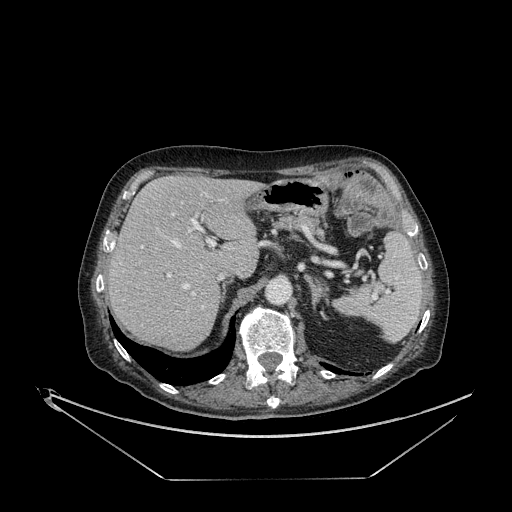

512x512. CT slice. Liver at 109, 176, 263, 350.